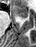 MRI slice | 36x47 px
anterior_hippocampus:
  - [13, 5, 27, 18]